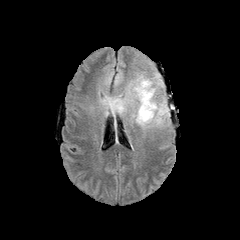
FLAIR magnetic resonance.
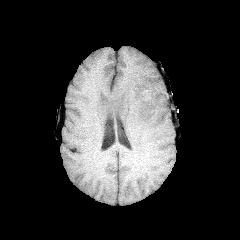
T1-weighted magnetic resonance of the same slice.
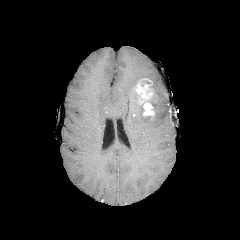
Post-contrast T1-weighted magnetic resonance of the same slice.
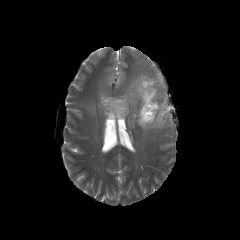
T2-weighted MR of the same slice.
enhancing tumor: 133:78:155:117 | non-enhancing tumor core: 131:81:158:121 | edema: 114:74:123:86, 98:68:170:130